CT scan slice, Slice index 44 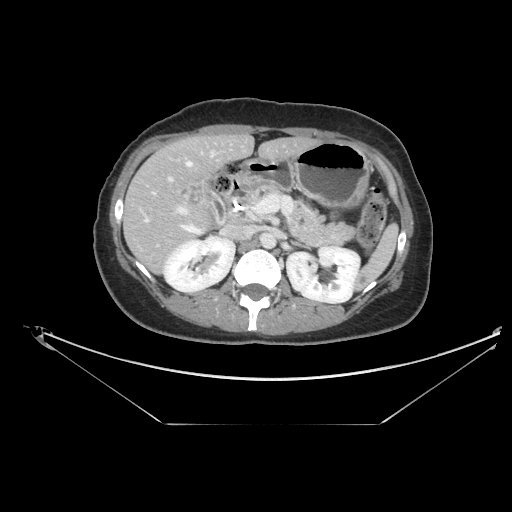

{
  "pancreas": [
    "(left=294, top=200, right=355, bottom=245)",
    "(left=252, top=186, right=278, bottom=202)"
  ]
}